Slice index 35, CT, Abdomen 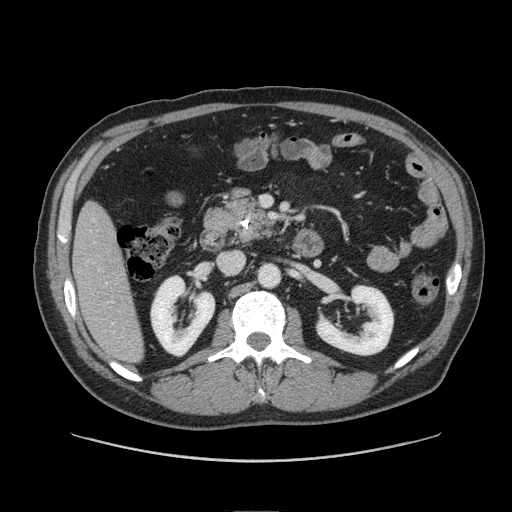
Pancreas: bounding box l=201, t=187, r=277, b=247.
Pancreatic tumor: bounding box l=239, t=227, r=255, b=240.